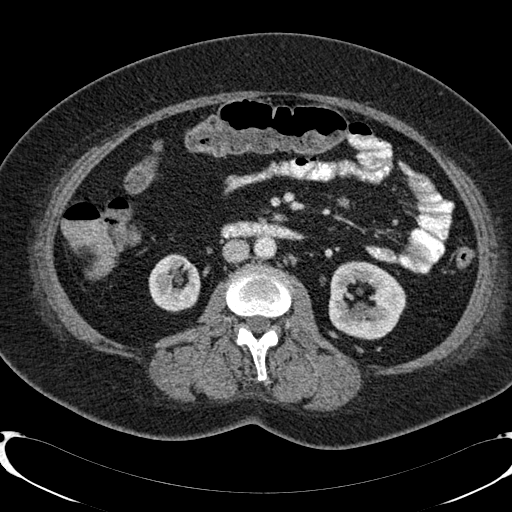
CT. Abdomen. Kidney — (x1=329, y1=262, x2=404, y2=338), (x1=149, y1=255, x2=199, y2=310).